Slice index 85
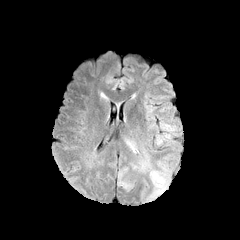
FLAIR MR image.
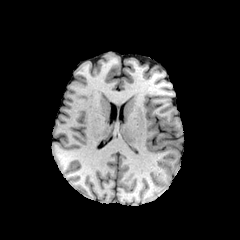
Same slice, T1-weighted MRI.
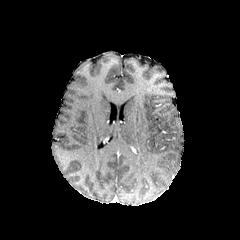
Post-contrast T1-weighted MRI of the same slice.
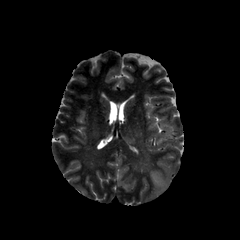
T2-weighted MR image.
Edema — (left=125, top=139, right=138, bottom=152).